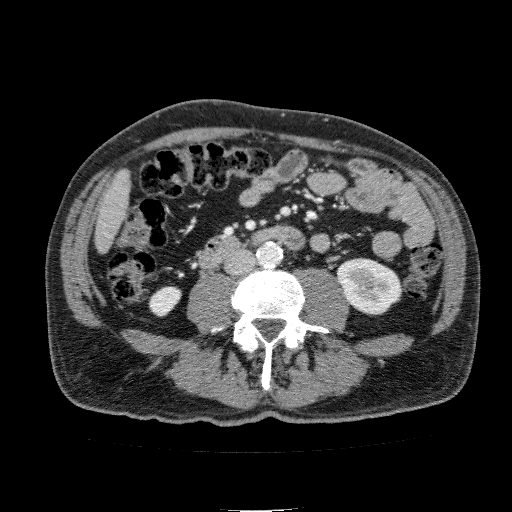

Image size 512x512; CT image; Abdomen
{
  "liver": [
    "left=95, top=169, right=131, bottom=252"
  ],
  "kidney": [
    "left=338, top=259, right=400, bottom=313",
    "left=150, top=287, right=179, bottom=315"
  ]
}